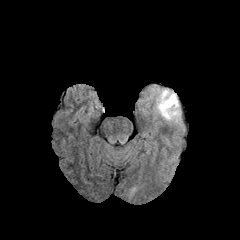
FLAIR MRI.
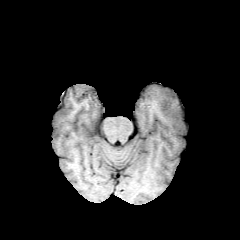
Same slice, T1-weighted MR image.
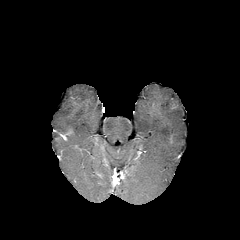
Same slice, post-contrast T1-weighted MR image.
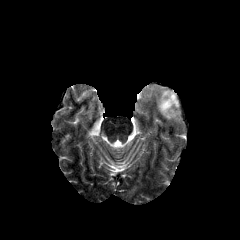
T2-weighted MR image of the same slice.
Head
The edema is at left=138, top=84, right=185, bottom=134.